Image size 240x240, Brain
FLAIR magnetic resonance.
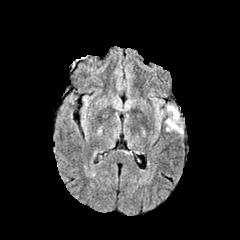
T1-weighted MR image.
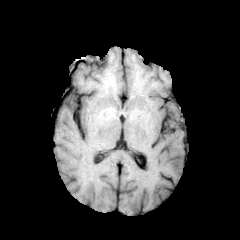
Post-contrast T1-weighted MR.
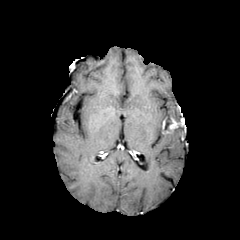
T2-weighted MR image.
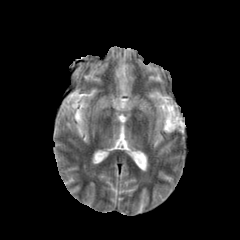
<segmentation>
  <enhancing_tumor>[x1=169, y1=117, x2=183, y2=129]</enhancing_tumor>
  <non-enhancing_tumor_core>[x1=164, y1=112, x2=180, y2=131]</non-enhancing_tumor_core>
  <edema>[x1=153, y1=98, x2=180, y2=128], [x1=167, y1=125, x2=183, y2=133]</edema>
</segmentation>